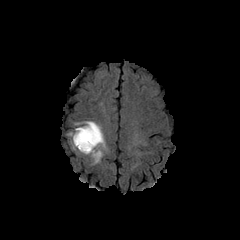
FLAIR MRI.
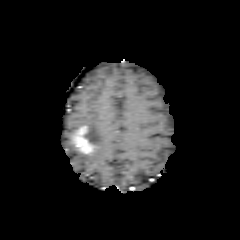
T1-weighted magnetic resonance.
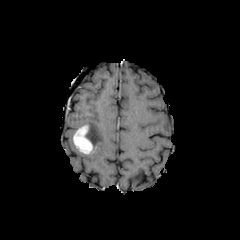
Post-contrast T1-weighted MR.
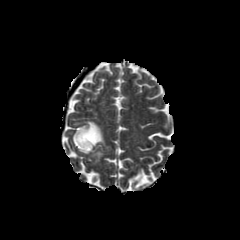
T2-weighted MRI.
Image size 240x240. Brain.
Edema at bbox=[90, 149, 102, 162]; bbox=[84, 121, 105, 150].
Non-enhancing tumor core at bbox=[86, 126, 96, 145].
Enhancing tumor at bbox=[73, 125, 94, 154].